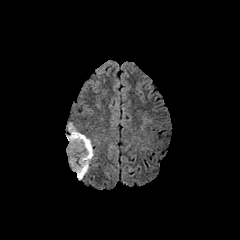
FLAIR MR.
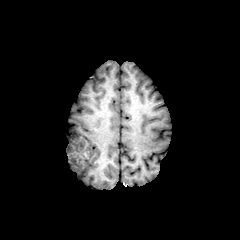
Same slice, T1-weighted MR.
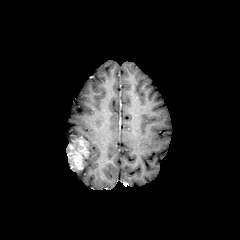
Same slice, post-contrast T1-weighted MRI.
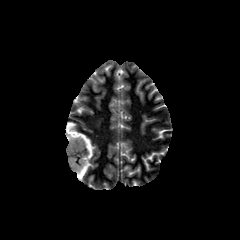
T2-weighted MR.
Head
Annotated regions:
- edema: bbox=[66, 122, 95, 179]
- enhancing tumor: bbox=[69, 145, 82, 169]
- non-enhancing tumor core: bbox=[72, 144, 87, 173]